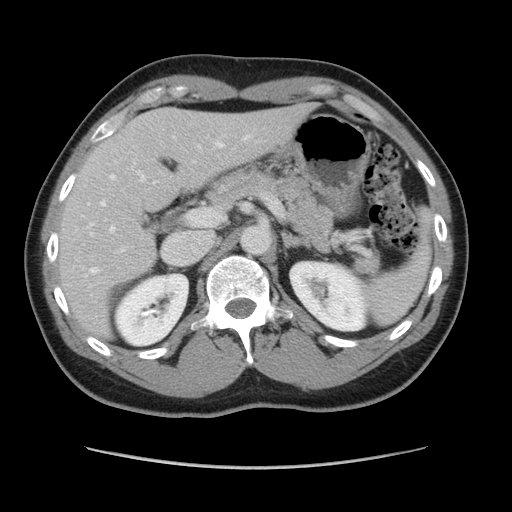

512x512 px; CT slice
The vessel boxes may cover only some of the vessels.
Most prominent 15 of 17 hepatic vessel regions at box(101, 200, 105, 205); box(137, 171, 145, 181); box(90, 232, 93, 235); box(243, 135, 250, 140); box(110, 226, 114, 232); box(86, 222, 94, 228); box(110, 175, 114, 179); box(173, 136, 176, 138); box(116, 248, 124, 252); box(216, 141, 223, 146); box(188, 210, 199, 226); box(199, 145, 201, 148); box(153, 181, 157, 184); box(192, 161, 194, 162); box(89, 267, 100, 273).